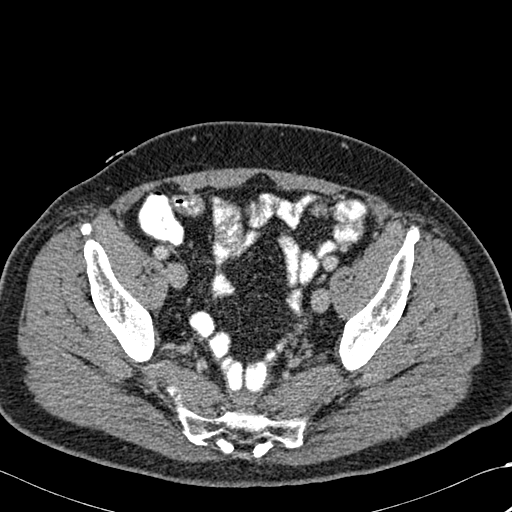
CT slice
Bone: x1=339, y1=227, x2=418, y2=370; x1=178, y1=402, x2=305, y2=456; x1=82, y1=224, x2=90, y2=234; x1=84, y1=239, x2=154, y2=361.